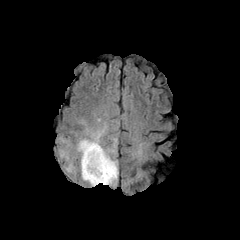
FLAIR MR.
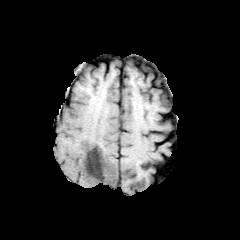
T1-weighted MR image.
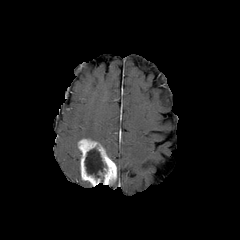
Same slice, post-contrast T1-weighted MR image.
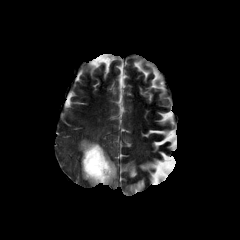
T2-weighted magnetic resonance.
<segmentation>
  <non-enhancing_tumor_core>left=84, top=148, right=107, bottom=182</non-enhancing_tumor_core>
  <edema>left=56, top=111, right=119, bottom=186</edema>
  <enhancing_tumor>left=78, top=139, right=116, bottom=186</enhancing_tumor>
</segmentation>